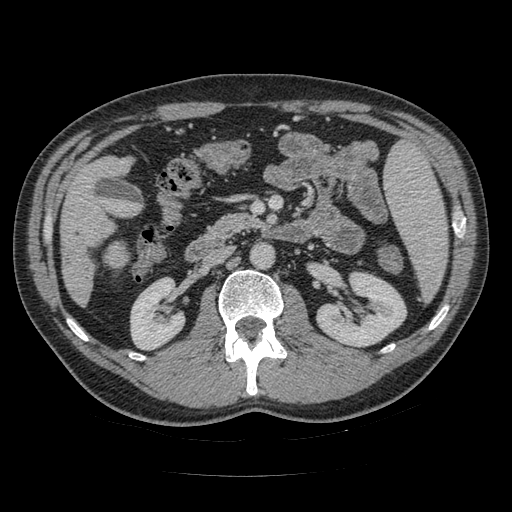
CT scan slice

pancreas:
  - 208,213,260,240